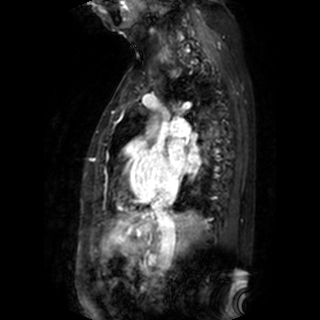 MR; Cardiac; 320x320
The left atrium is at {"x1": 168, "y1": 140, "x2": 198, "y2": 171}.